FLAIR magnetic resonance.
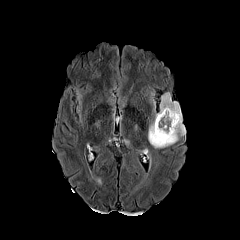
T1-weighted MR image.
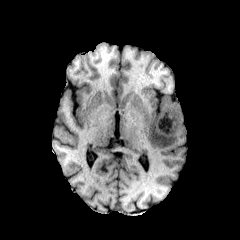
Post-contrast T1-weighted magnetic resonance.
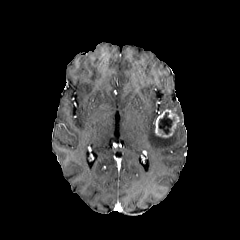
T2-weighted MR image.
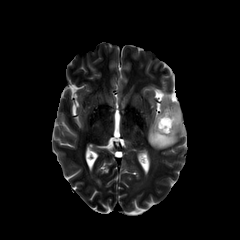
Head
Findings:
- edema: <box>148,96,186,149</box>
- non-enhancing tumor core: <box>159,112,175,134</box>
- enhancing tumor: <box>153,109,179,137</box>